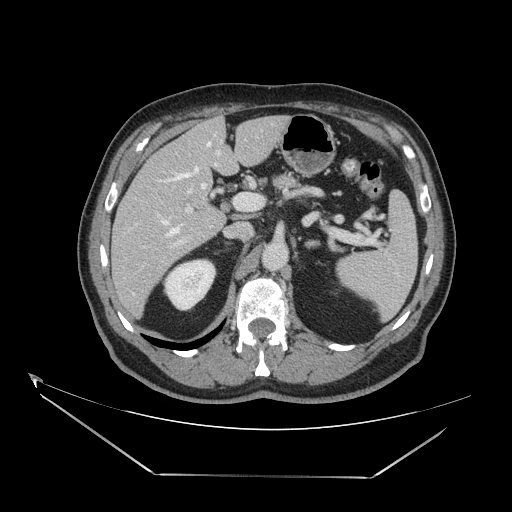

Computed tomography
Pancreas — box=[276, 175, 296, 186].